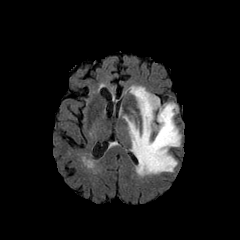
FLAIR magnetic resonance.
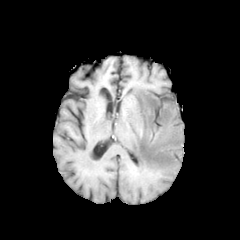
Same slice, T1-weighted magnetic resonance.
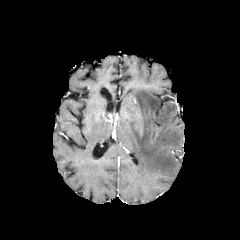
Post-contrast T1-weighted MRI.
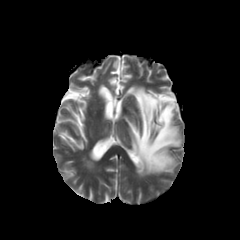
T2-weighted MRI.
Image size 240x240. Head.
Edema: [123, 85, 181, 176].